512x512. Field of view 350x350 mm. CT image. 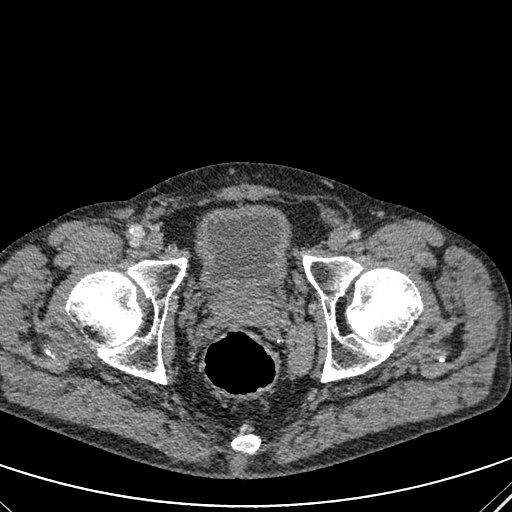

urinary_bladder:
  - x1=207, y1=211, x2=279, y2=290